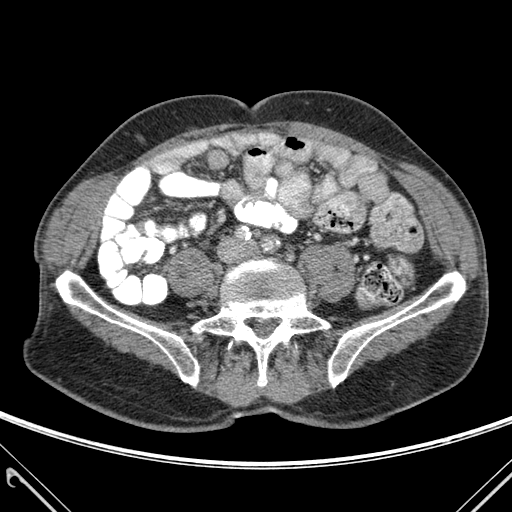
CT scan slice
3 bone regions are located at 56 271 198 385, 192 260 329 385, 328 272 465 386.